Computed tomography; Slice 567 of 630; 512x512 px 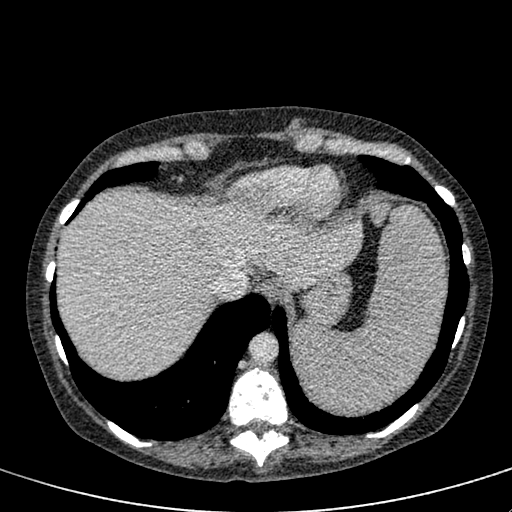 - liver: {"x1": 58, "y1": 193, "x2": 362, "y2": 378}
- focal liver lesion: {"x1": 188, "y1": 227, "x2": 215, "y2": 248}